Field of view 240x240 mm. Image size 240x240. Brain. Slice index 71.
FLAIR magnetic resonance.
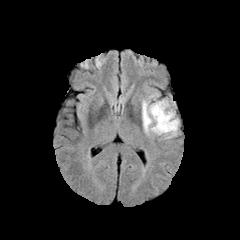
T1-weighted MR.
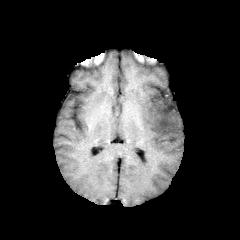
Post-contrast T1-weighted MR image.
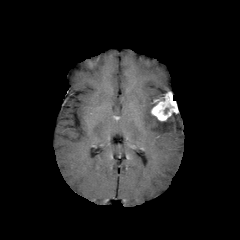
T2-weighted MR.
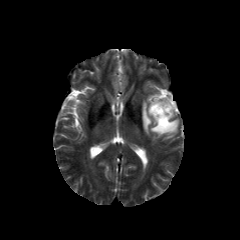
{
  "edema": [
    "142:92:179:138"
  ],
  "enhancing_tumor": [
    "150:92:178:121"
  ]
}